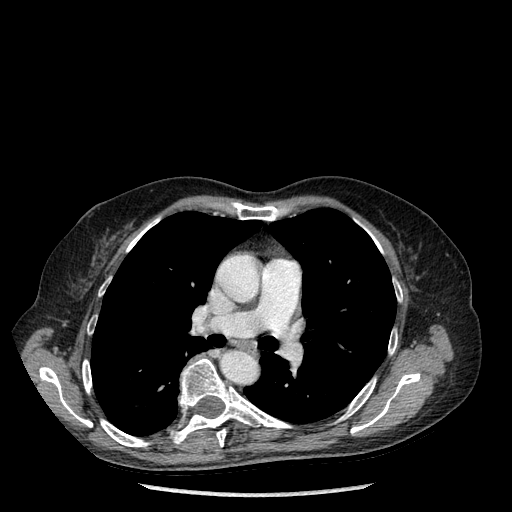

CT slice, Thorax
* lung: rect(244, 208, 396, 422); rect(91, 211, 261, 436)
* bone: rect(98, 278, 110, 296); rect(171, 357, 291, 443); rect(126, 217, 160, 251); rect(338, 377, 376, 421); rect(393, 279, 402, 301); rect(87, 317, 96, 334); rect(388, 329, 397, 354); rect(350, 372, 420, 434); rect(216, 429, 226, 446); rect(100, 419, 149, 446); rect(39, 367, 92, 427); rect(363, 225, 383, 253); rect(82, 360, 91, 393); rect(232, 202, 281, 220)